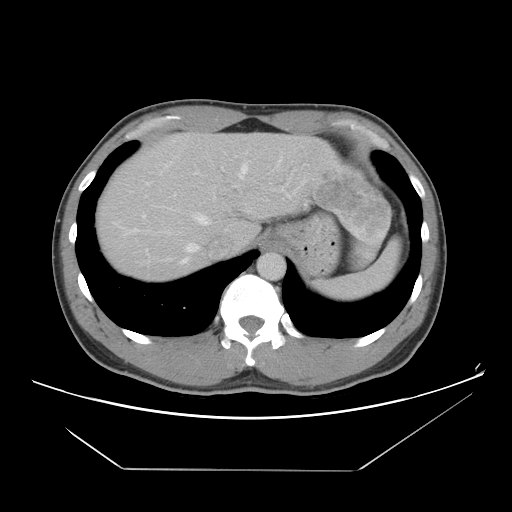
CT scan slice; 512x512 px; Liver
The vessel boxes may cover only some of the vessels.
15 hepatic vessel regions are bounded by rect(286, 194, 290, 197); rect(124, 228, 137, 234); rect(146, 249, 147, 250); rect(276, 157, 281, 167); rect(182, 258, 187, 263); rect(238, 164, 247, 178); rect(145, 195, 147, 197); rect(142, 214, 145, 217); rect(195, 172, 198, 174); rect(192, 214, 209, 224); rect(186, 243, 198, 251); rect(174, 194, 175, 195); rect(234, 185, 237, 186); rect(165, 258, 171, 260); rect(299, 182, 303, 186). The liver tumor is at rect(314, 167, 390, 241).